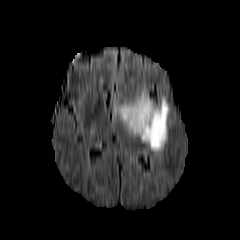
FLAIR MR image.
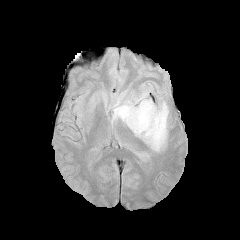
T1-weighted MR.
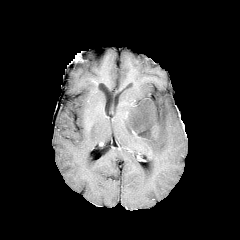
Post-contrast T1-weighted MRI.
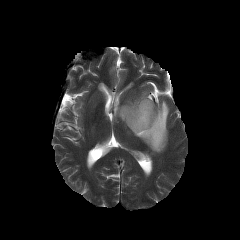
Same slice, T2-weighted MR image.
240x240, Brain
{"edema": ["<bbox>114, 89, 169, 153</bbox>"]}